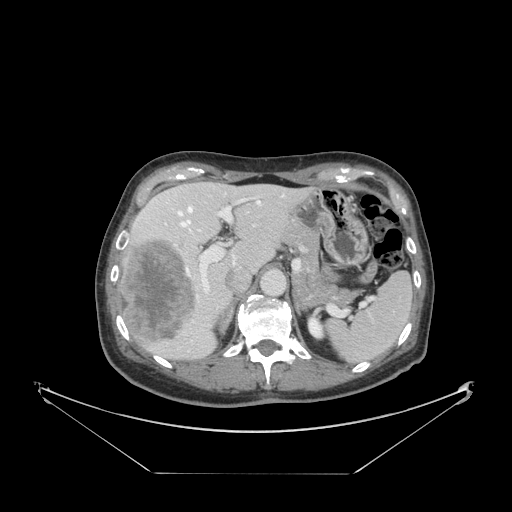

CT. Abdomen.

The spleen appears at [330,272,413,363].